512x512, CT scan slice, Lower abdomen, Slice index 93
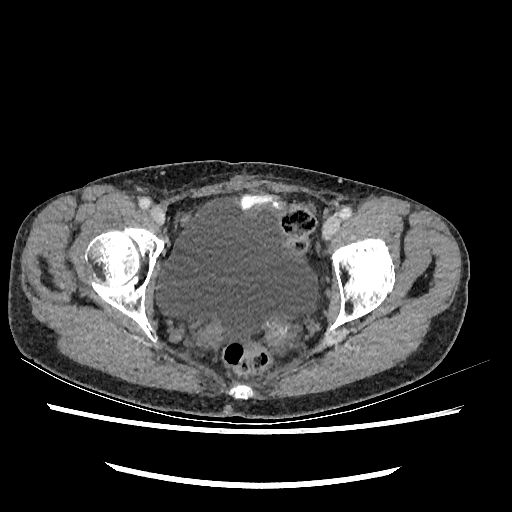
urinary_bladder:
  - [156,197,317,343]